Field of view 360 mm wide, 5.00 mm slice spacing | Computed tomography

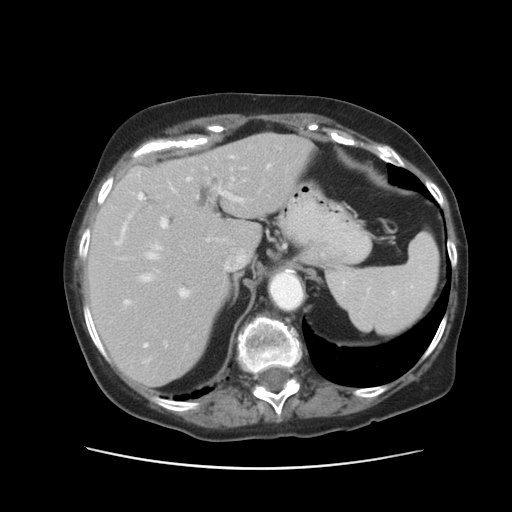

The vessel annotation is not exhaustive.
Principal 15 of 22 hepatic vessel regions at {"x1": 139, "y1": 274, "x2": 152, "y2": 282}, {"x1": 143, "y1": 357, "x2": 151, "y2": 363}, {"x1": 114, "y1": 215, "x2": 131, "y2": 246}, {"x1": 169, "y1": 184, "x2": 174, "y2": 192}, {"x1": 159, "y1": 214, "x2": 168, "y2": 230}, {"x1": 179, "y1": 289, "x2": 189, "y2": 297}, {"x1": 216, "y1": 186, "x2": 250, "y2": 205}, {"x1": 229, "y1": 155, "x2": 233, "y2": 158}, {"x1": 224, "y1": 250, "x2": 245, "y2": 270}, {"x1": 137, "y1": 171, "x2": 139, "y2": 178}, {"x1": 203, "y1": 236, "x2": 227, "y2": 241}, {"x1": 165, "y1": 204, "x2": 169, "y2": 208}, {"x1": 123, "y1": 300, "x2": 130, "y2": 307}, {"x1": 145, "y1": 242, "x2": 160, "y2": 259}, {"x1": 137, "y1": 193, "x2": 143, "y2": 200}.